Head
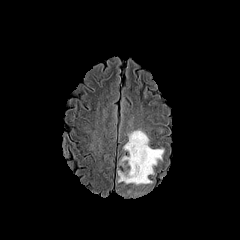
FLAIR MRI.
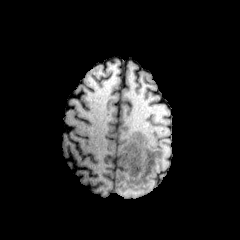
T1-weighted MR image of the same slice.
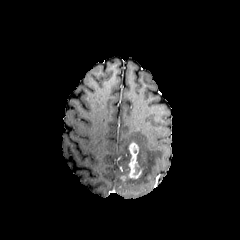
Post-contrast T1-weighted MR.
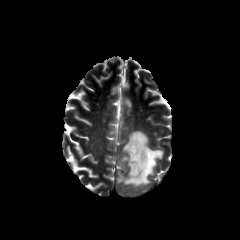
Same slice, T2-weighted MRI.
{
  "edema": [
    "<bbox>116, 130, 163, 197</bbox>",
    "<bbox>120, 154, 131, 165</bbox>"
  ],
  "enhancing_tumor": [
    "<bbox>120, 143, 142, 180</bbox>"
  ]
}